CT image; Slice index 346
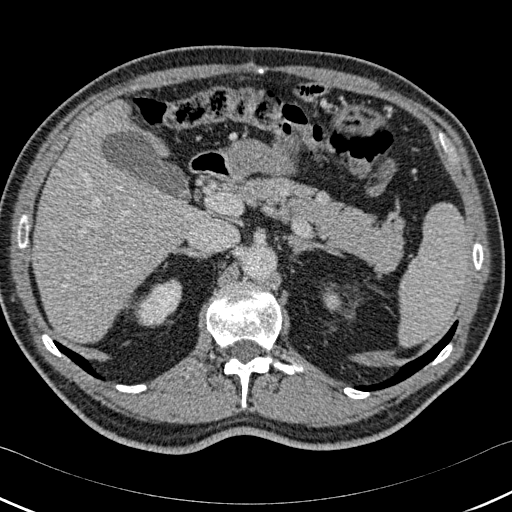
{
  "kidney": [
    "l=327, t=296, r=337, b=305",
    "l=139, t=282, r=180, b=324"
  ],
  "bone": [
    "l=116, t=385, r=146, b=393",
    "l=432, t=344, r=452, b=365",
    "l=224, t=356, r=272, b=407",
    "l=17, t=215, r=28, b=248",
    "l=273, t=361, r=303, b=374",
    "l=206, t=283, r=281, b=350",
    "l=42, t=334, r=61, b=356",
    "l=473, t=243, r=483, b=269",
    "l=344, t=387, r=369, b=398"
  ],
  "lung": [
    "l=63, t=347, r=105, b=380",
    "l=354, t=320, r=458, b=391"
  ],
  "liver": [
    "l=33, t=101, r=201, b=342"
  ]
}